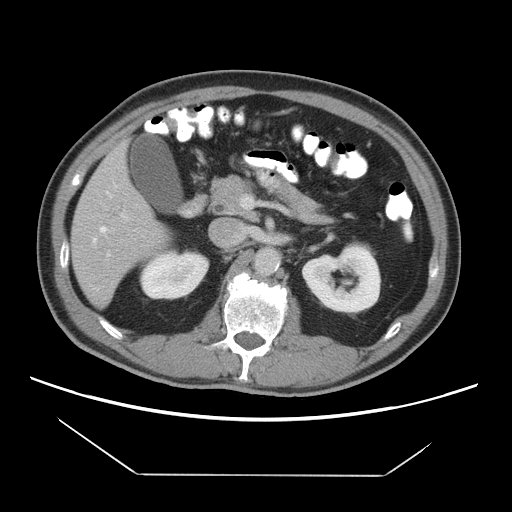 Liver; Computed tomography
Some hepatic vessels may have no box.
Hepatic vessel: bounding box left=113, top=183, right=117, bottom=190; left=92, top=237, right=95, bottom=247; left=135, top=204, right=136, bottom=206; left=107, top=251, right=110, bottom=256; left=97, top=288, right=98, bottom=290; left=100, top=226, right=105, bottom=232; left=121, top=213, right=128, bottom=220; left=115, top=165, right=118, bottom=167; left=134, top=229, right=136, bottom=230; left=106, top=191, right=112, bottom=198.